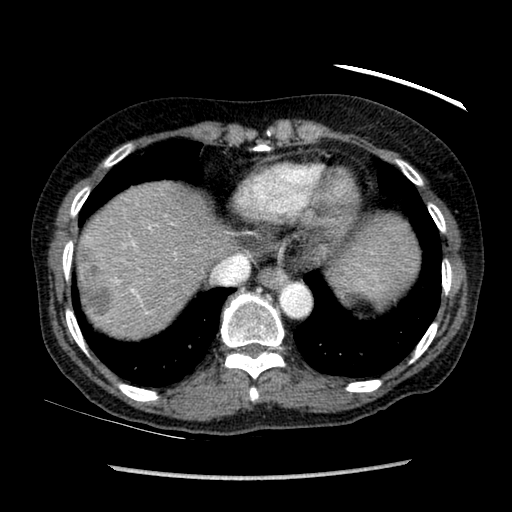 Abdomen | 512x512 px | CT image
liver:
  - bbox(79, 185, 232, 337)
  - bbox(323, 214, 420, 298)
liver_lesion:
  - bbox(77, 246, 114, 316)